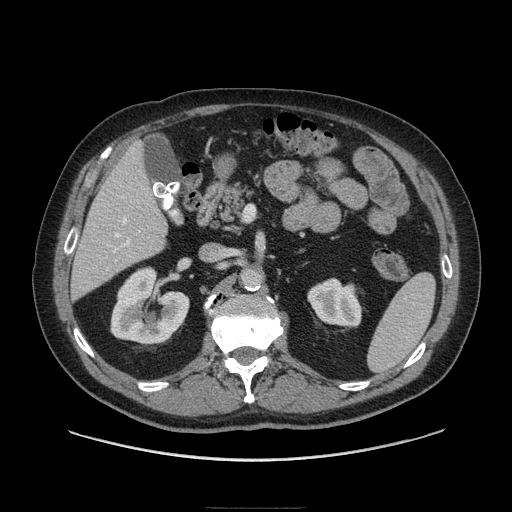
CT slice. Annotated regions:
• pancreas: <box>217,182,249,222</box>